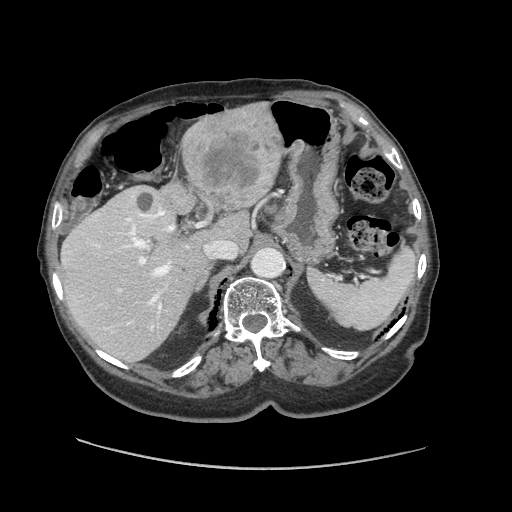
512x512, Abdomen, CT
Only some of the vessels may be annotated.
Hepatic vessel — x1=152 y1=262 x2=170 y2=275, x1=131 y1=232 x2=146 y2=247, x1=151 y1=216 x2=154 y2=216, x1=150 y1=295 x2=157 y2=304, x1=139 y1=257 x2=145 y2=263, x1=167 y1=226 x2=173 y2=229, x1=205 y1=241 x2=236 y2=258, x1=155 y1=211 x2=164 y2=215.
Liver tumor — x1=186 y1=107 x2=279 y2=203.